Slice 136 of 266, 512x512, CT slice 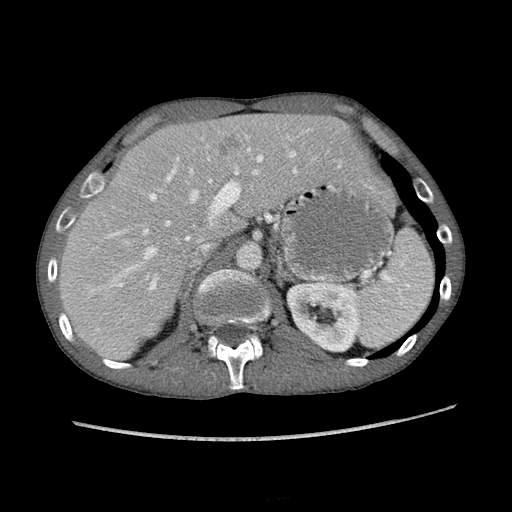 hepatic lesion: region(220, 137, 241, 155) | liver: region(57, 114, 373, 358) | kidney: region(289, 283, 359, 350)